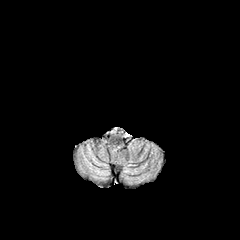
FLAIR MRI.
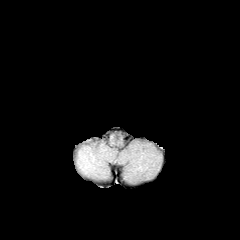
T1-weighted MRI.
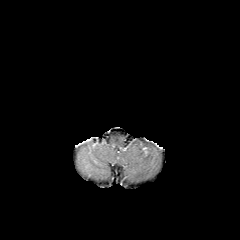
Post-contrast T1-weighted MRI of the same slice.
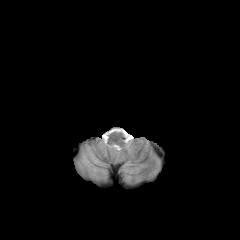
T2-weighted magnetic resonance.
Edema at [102,142,136,160], [81,146,108,176], [125,164,138,175].